FLAIR MR image.
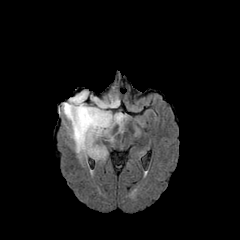
T1-weighted magnetic resonance.
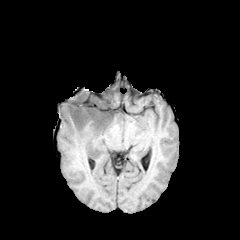
Post-contrast T1-weighted MRI.
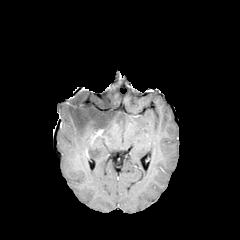
T2-weighted magnetic resonance.
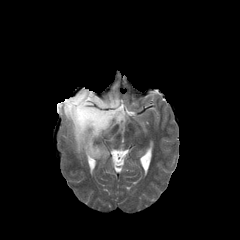
2 non-enhancing tumor core regions appear at 65,96,110,126; 89,129,103,147. The edema is bounded by 59,90,126,159.